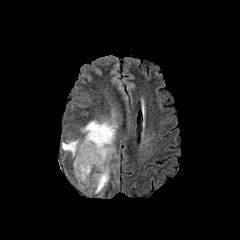
FLAIR magnetic resonance.
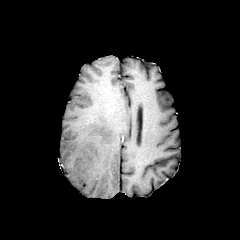
T1-weighted magnetic resonance.
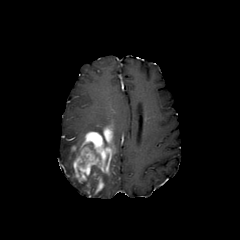
Post-contrast T1-weighted MRI of the same slice.
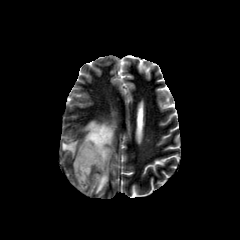
Same slice, T2-weighted magnetic resonance.
Head
<segmentation>
  <non-enhancing_tumor_core><box>83,142,97,156</box>, <box>76,165,107,183</box></non-enhancing_tumor_core>
  <enhancing_tumor><box>73,125,116,181</box>, <box>95,177,103,193</box></enhancing_tumor>
  <edema><box>99,175,109,191</box>, <box>91,176,97,192</box>, <box>61,138,83,157</box>, <box>81,118,117,142</box></edema>
</segmentation>